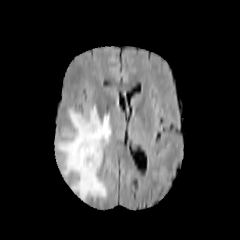
FLAIR MR image.
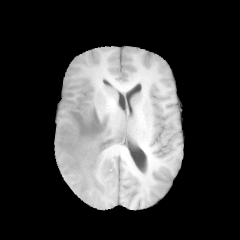
T1-weighted MRI.
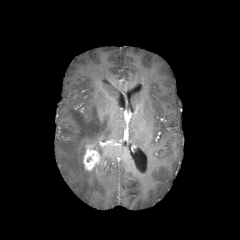
Post-contrast T1-weighted MR.
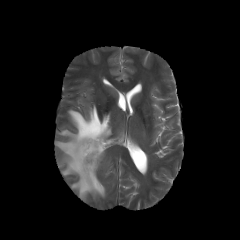
T2-weighted MR of the same slice.
240x240 px
<segmentation>
  <edema>bbox=[56, 105, 111, 199]</edema>
  <enhancing_tumor>bbox=[83, 144, 100, 170]</enhancing_tumor>
</segmentation>